512x512. CT slice. Liver.
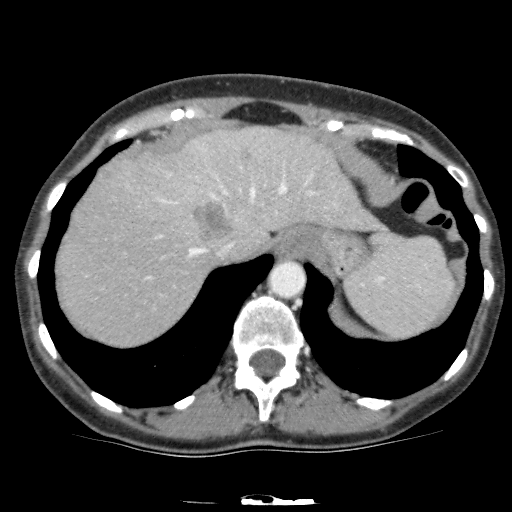 <segmentation>
  <liver>left=55, top=126, right=385, bottom=346</liver>
  <hepatic_lesion>left=238, top=147, right=251, bottom=163; left=100, top=168, right=112, bottom=179; left=190, top=199, right=236, bottom=243</hepatic_lesion>
</segmentation>